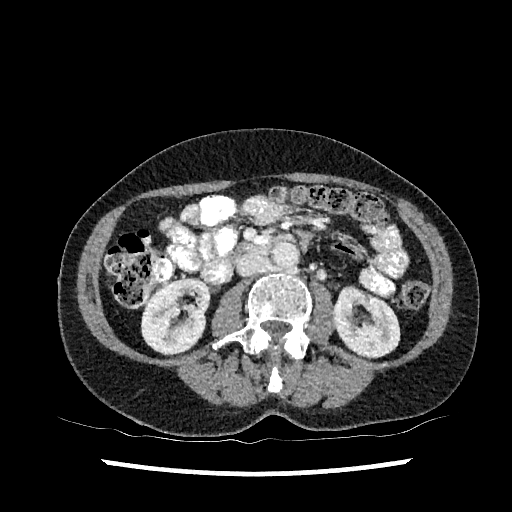
CT slice | Abdomen

Segmented structures:
• kidney: [334,288,399,356], [142,279,209,353]